Computed tomography, Image size 512x512, Slice 58 of 95

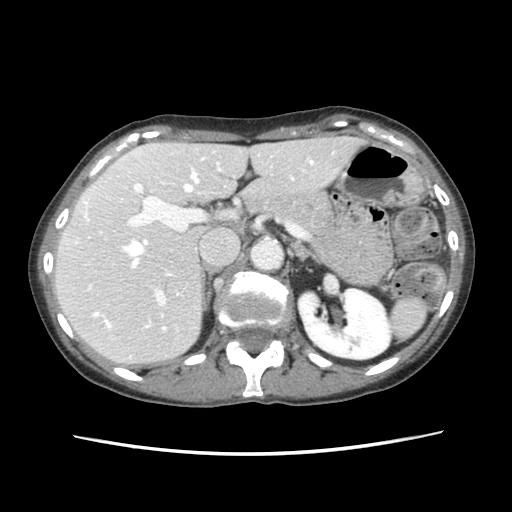
Segmented structures:
• spleen: <box>388,299,426,338</box>